Slice 128 of 155; 240x240 px
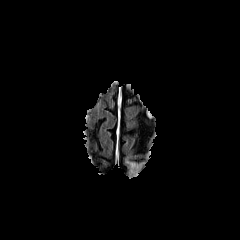
FLAIR MRI.
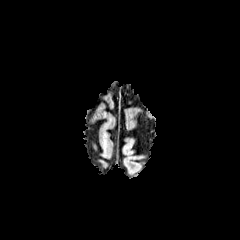
T1-weighted MRI.
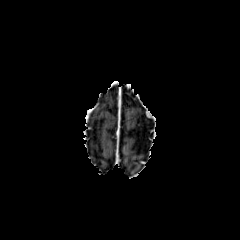
Same slice, post-contrast T1-weighted MRI.
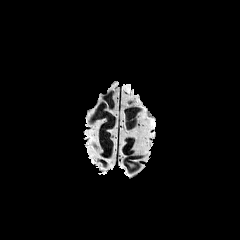
T2-weighted magnetic resonance of the same slice.
Findings:
- edema: 130,163,141,172